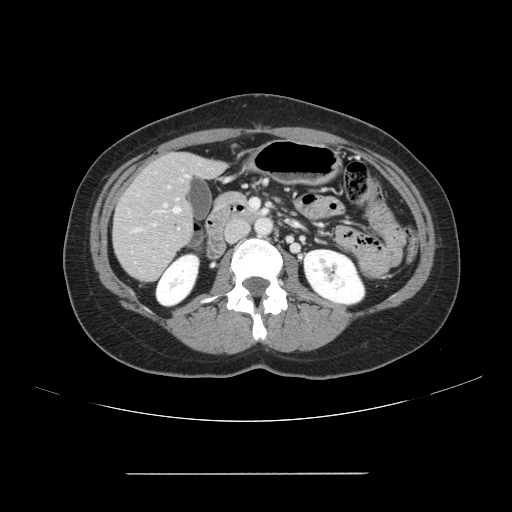

512x512 px | Computed tomography

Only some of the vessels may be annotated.
hepatic vessel: x1=153 y1=224 x2=154 y2=225, x1=164 y1=204 x2=166 y2=205, x1=134 y1=230 x2=137 y2=231, x1=173 y1=207 x2=179 y2=212